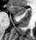
Hippocampus; MRI slice
Segmented structures:
* anterior hippocampus: <bbox>10, 6, 25, 15</bbox>